Head; Slice index 90; Image size 240x240
FLAIR MR image.
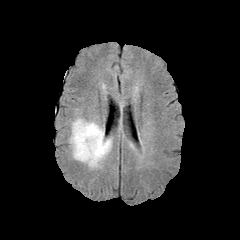
T1-weighted MR.
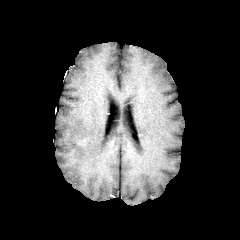
Post-contrast T1-weighted magnetic resonance.
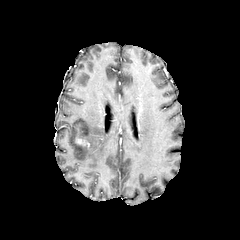
T2-weighted MR.
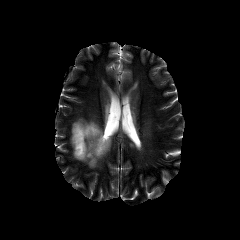
Non-enhancing tumor core: box=[76, 135, 88, 146].
Edema: box=[68, 116, 113, 169].